CT; Slice index 108; Abdomen 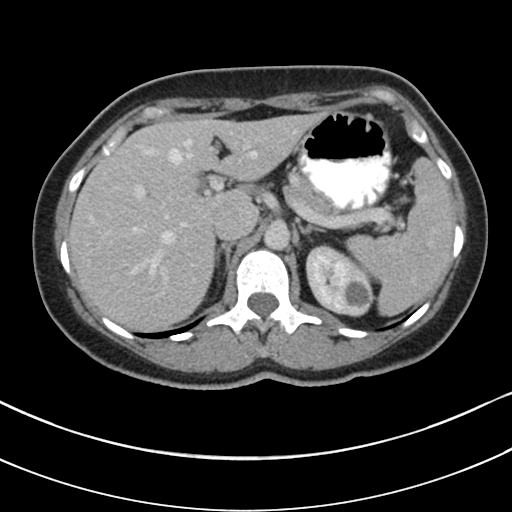

Pancreas: 288, 172, 335, 218.